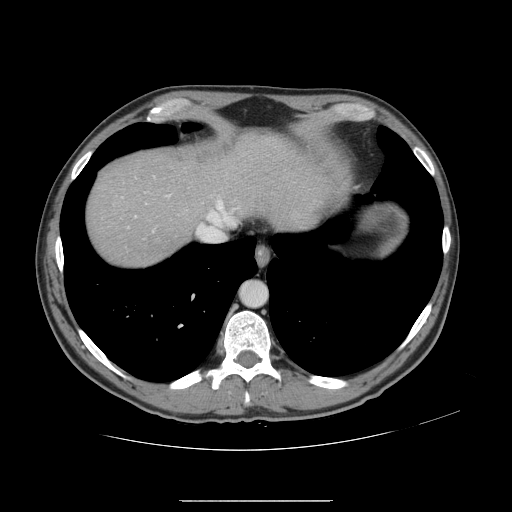

CT. Abdomen.

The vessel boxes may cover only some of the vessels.
The hepatic vessel is at <box>198,200,234,240</box>.